CT scan slice
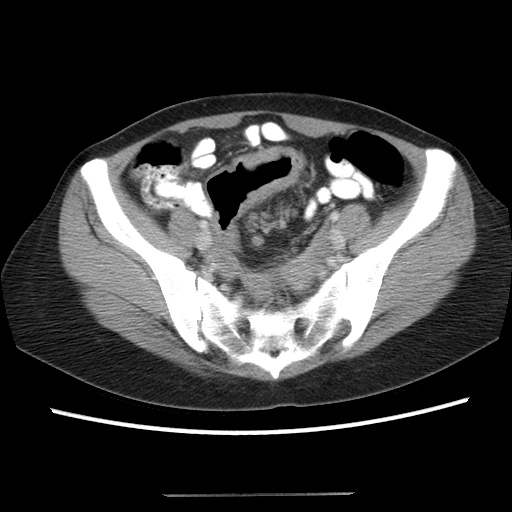
Segmented structures:
* colon tumor: rect(237, 148, 306, 217)